Head
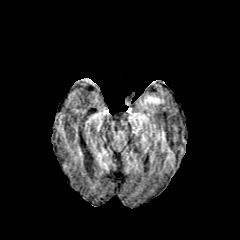
FLAIR MRI.
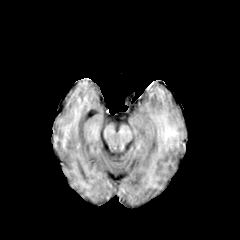
T1-weighted MRI.
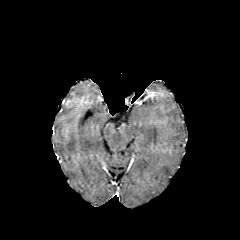
Post-contrast T1-weighted MR image.
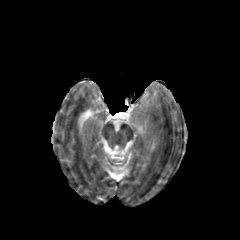
T2-weighted magnetic resonance.
Findings:
- edema: 136, 92, 159, 108